Brain; Slice index 135
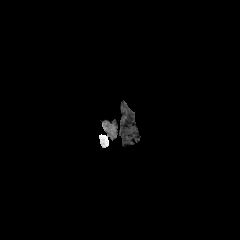
FLAIR MR image.
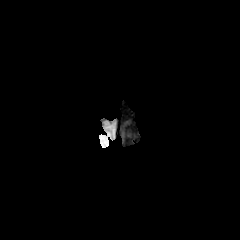
T1-weighted magnetic resonance.
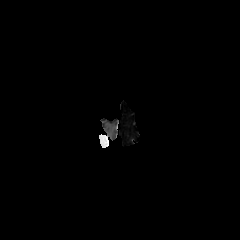
Post-contrast T1-weighted MR.
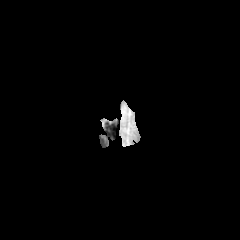
T2-weighted magnetic resonance.
The enhancing tumor is at box(99, 134, 108, 147).